CT scan slice; 512x512; Liver
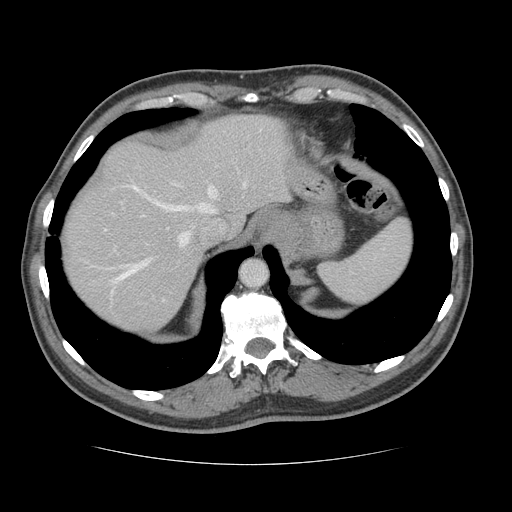 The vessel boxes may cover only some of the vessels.
10 hepatic vessel regions are located at 175, 183, 179, 185; 130, 184, 139, 191; 154, 201, 214, 212; 141, 215, 143, 216; 116, 261, 146, 279; 208, 187, 216, 197; 243, 181, 245, 187; 114, 246, 115, 250; 178, 232, 189, 244; 191, 226, 193, 228.